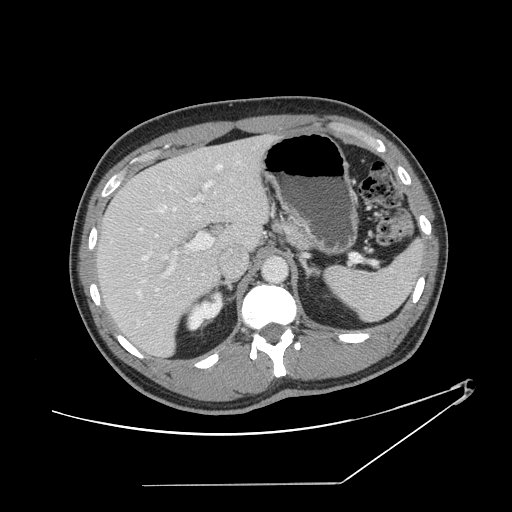 CT.

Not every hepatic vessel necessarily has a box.
Annotated regions:
* hepatic vessel (principal 15 of 21): (214, 192, 216, 194), (173, 250, 178, 255), (165, 262, 175, 274), (164, 256, 168, 258), (184, 232, 212, 253), (217, 165, 221, 169), (192, 195, 203, 201), (137, 291, 141, 297), (159, 206, 165, 212), (195, 216, 199, 218), (203, 181, 211, 190), (137, 320, 139, 324), (142, 252, 150, 260), (141, 280, 144, 282), (140, 228, 142, 231)